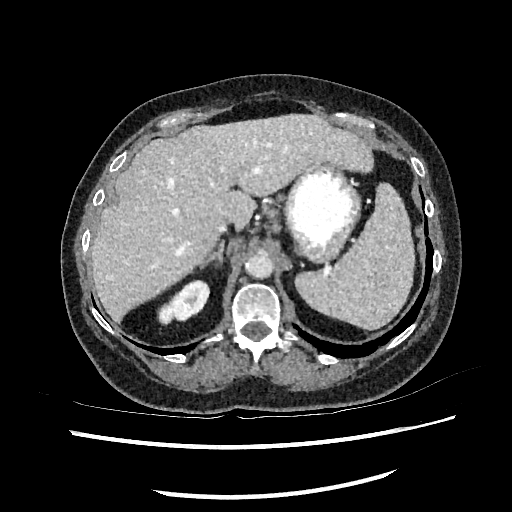

Computed tomography. Abdomen. Image size 512x512.
Segmented structures:
* kidney: 160,281,208,321
* liver: 93,113,373,322